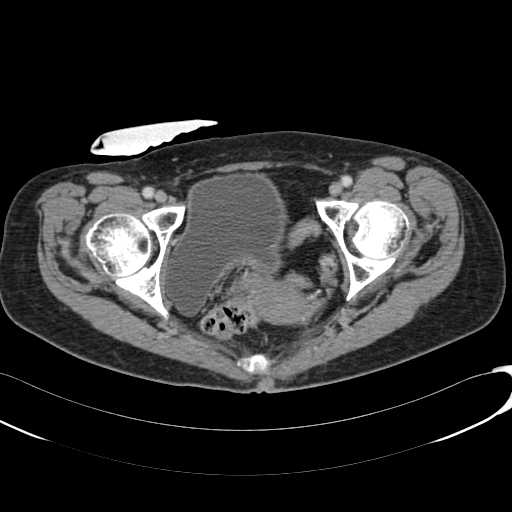

Pelvis, Computed tomography

urinary bladder: rect(164, 172, 288, 316)